Slice 614 of 689 | 512x512 px | Computed tomography | Chest

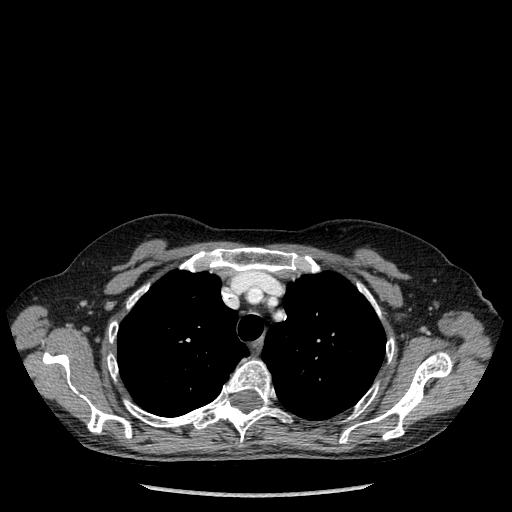

bone: rect(357, 282, 380, 317); rect(124, 359, 292, 442); rect(42, 352, 131, 438); rect(108, 321, 117, 342); rect(347, 382, 378, 420); rect(180, 247, 319, 276); rect(126, 284, 148, 308); rect(339, 352, 452, 443); rect(107, 353, 117, 380); rect(386, 338, 394, 362) | lung: rect(261, 271, 385, 420); rect(117, 270, 263, 417)